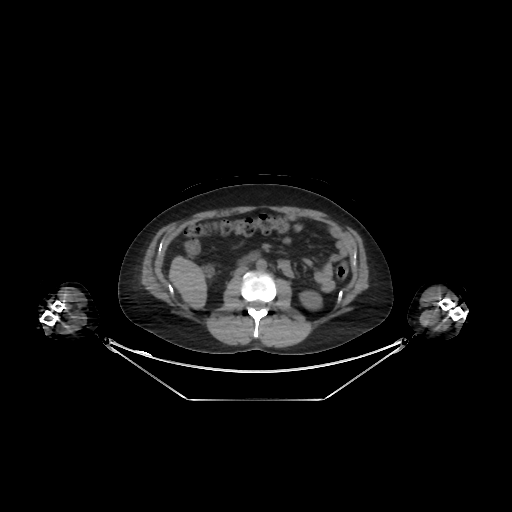

Abdomen. Computed tomography. - kidney: 299:290:322:309
- liver: 169:256:207:308